FLAIR magnetic resonance.
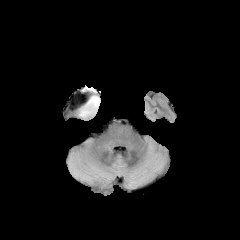
T1-weighted MR image.
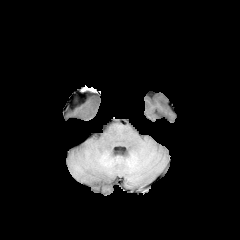
Post-contrast T1-weighted MR image.
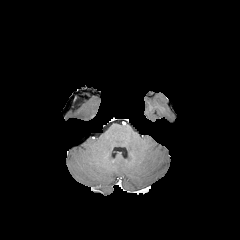
T2-weighted MRI.
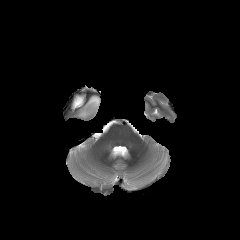
Image size 240x240
The edema is bounded by (78, 95, 100, 119).